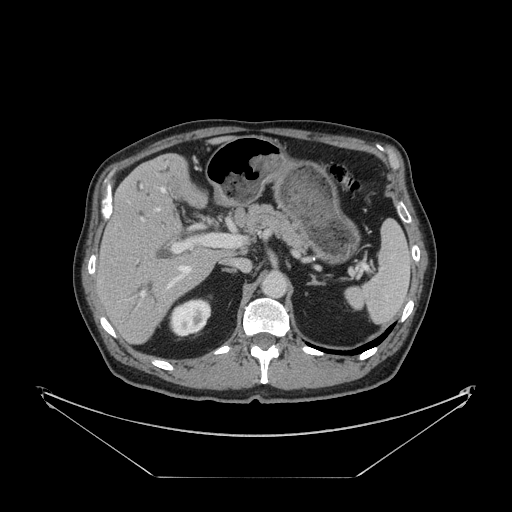 CT slice. Abdomen. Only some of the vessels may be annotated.
Segmented structures:
* hepatic vessel: l=156, t=208, r=158, b=211; l=172, t=234, r=242, b=252; l=140, t=291, r=144, b=296; l=166, t=266, r=190, b=289; l=161, t=188, r=164, b=191